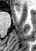
MR | Medial temporal lobe
{"anterior_hippocampus": ["x1=16 y1=6 x2=20 y2=10"]}